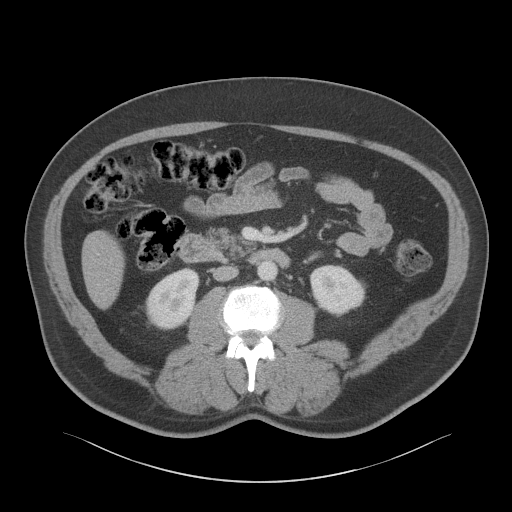 512x512; Computed tomography
Annotated regions:
- kidney: rect(147, 270, 198, 328); rect(311, 266, 363, 313)
- liver: rect(84, 234, 123, 306)